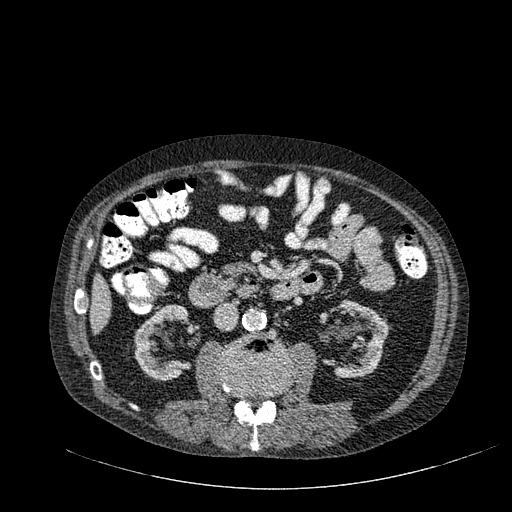
CT
The liver is located at 92:275:110:332. 3 kidney regions are bounded by 318:301:389:377, 134:304:198:380, 319:312:328:322.